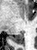 MR | Medial temporal lobe
Posterior hippocampus: bounding box <box>8,32,22,43</box>.